Abdomen; Slice 284 of 781; CT image

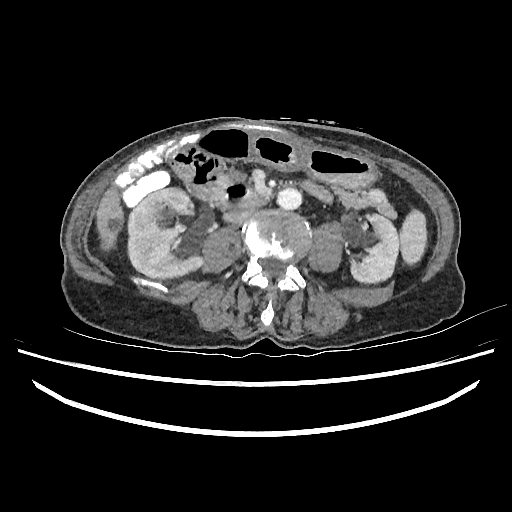 2 kidney regions are located at (351, 214, 398, 282), (128, 188, 202, 278). The liver is bounded by (97, 188, 122, 247). The liver lesion is at (109, 219, 122, 229).